CT scan slice. 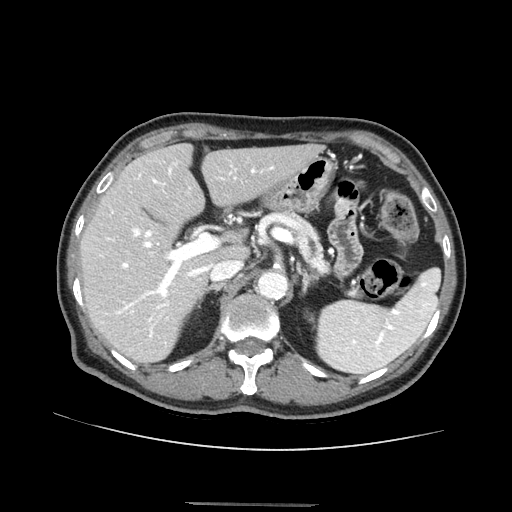

Pancreas: (left=280, top=214, right=328, bottom=274).